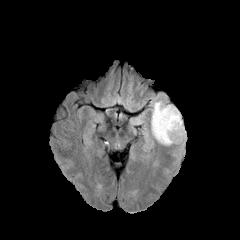
FLAIR MR.
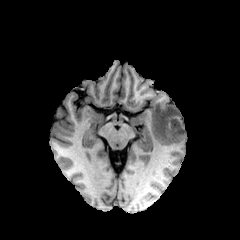
Same slice, T1-weighted magnetic resonance.
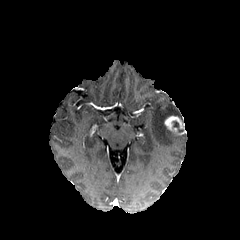
Same slice, post-contrast T1-weighted MR image.
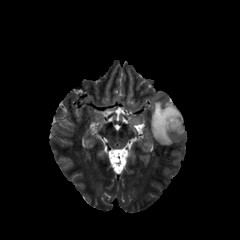
T2-weighted MRI.
Brain
Enhancing tumor = bbox(164, 116, 185, 134).
Edema = bbox(151, 101, 180, 144).